240x240; Brain
FLAIR MR image.
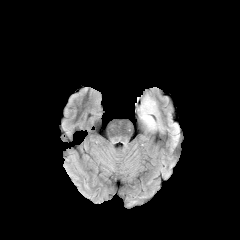
T1-weighted MRI.
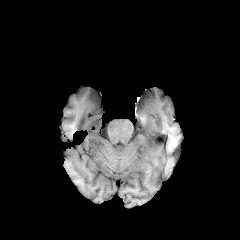
Post-contrast T1-weighted MR.
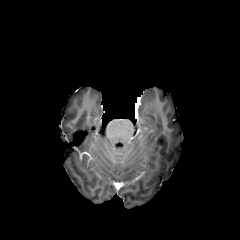
T2-weighted magnetic resonance.
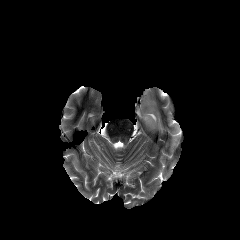
<segmentation>
  <edema>139, 94, 159, 130</edema>
</segmentation>